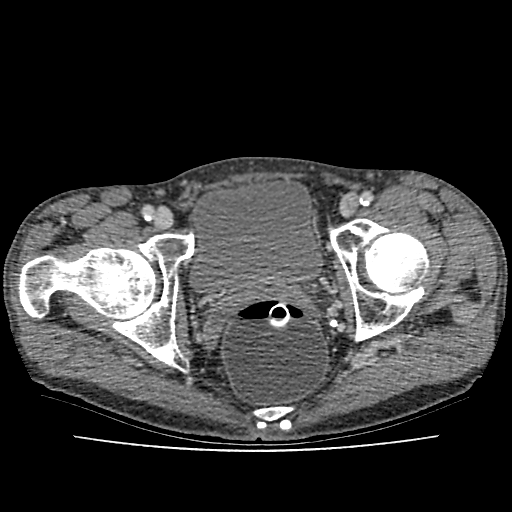 512x512. Pelvis. CT slice.

<segmentation>
  <urinary_bladder>box(189, 180, 322, 298)</urinary_bladder>
</segmentation>